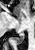 Magnetic resonance
Posterior hippocampus: region(16, 32, 24, 43).